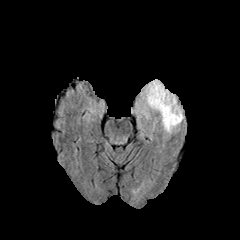
FLAIR magnetic resonance.
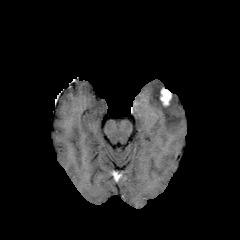
T1-weighted MR.
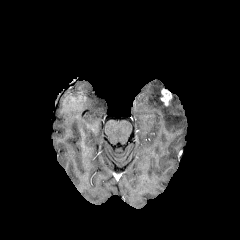
Post-contrast T1-weighted MRI.
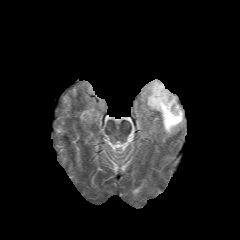
T2-weighted MR image.
Head
Enhancing tumor = bbox(160, 88, 172, 105).
Edema = bbox(136, 79, 185, 136).